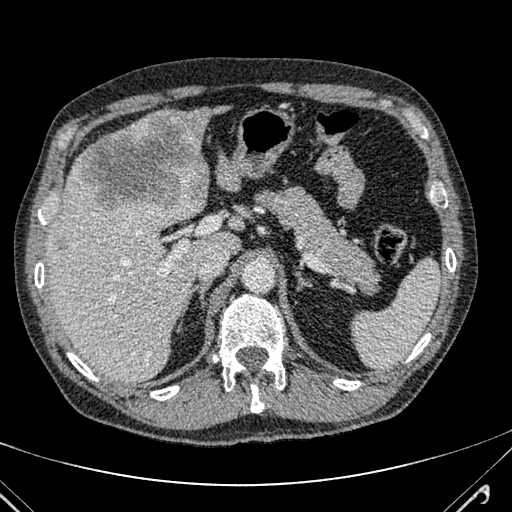 Image size 512x512; CT image
liver: (x1=229, y1=215, x2=242, y2=228), (x1=47, y1=158, x2=239, y2=381), (x1=106, y1=107, x2=221, y2=154), (x1=218, y1=157, x2=239, y2=189) | hepatic lesion: (x1=57, y1=240, x2=66, y2=252), (x1=80, y1=114, x2=207, y2=207)